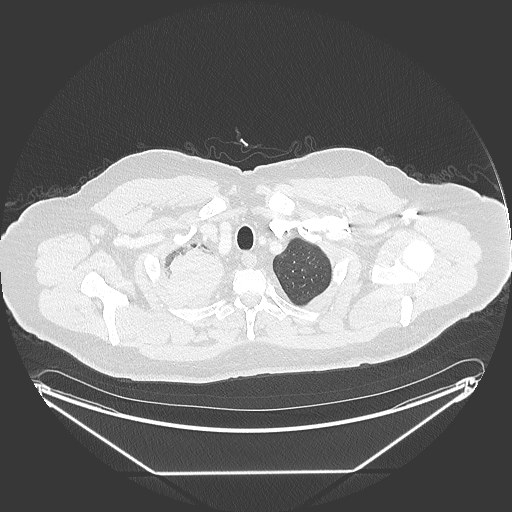
CT; 512x512 px; Thorax

{"lung_tumor": ["x1=164, y1=242, x2=224, y2=295"]}